Liver, Computed tomography, Image size 512x512, Image width 460 mm 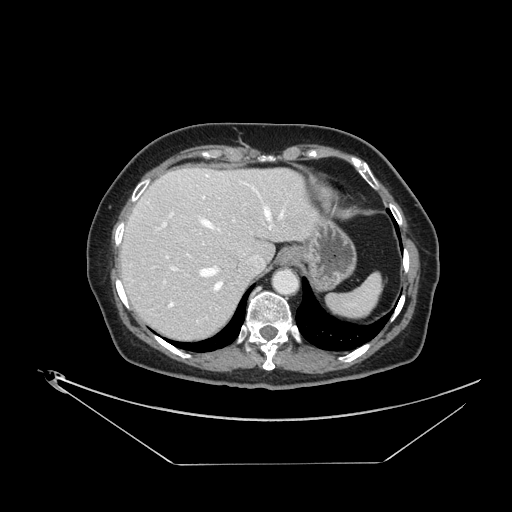
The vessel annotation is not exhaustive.
<segmentation>
  <hepatic_vessel>168:302:173:307, 162:221:166:227, 166:255:168:258, 201:195:205:198, 198:217:219:231, 199:266:218:276, 265:206:269:217, 249:255:263:268, 169:212:172:217, 213:281:222:291, 171:267:176:270, 269:224:271:226</hepatic_vessel>
</segmentation>